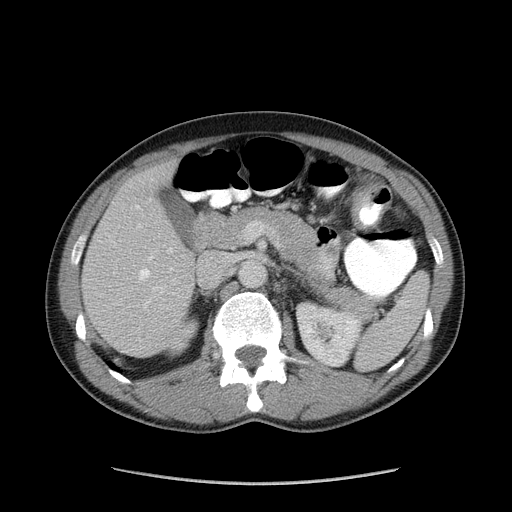 CT scan slice, 512x512 px
Colon tumor at 351:185:376:229.